Slice 523/654, CT slice, Image size 512x512, Image width 400 mm
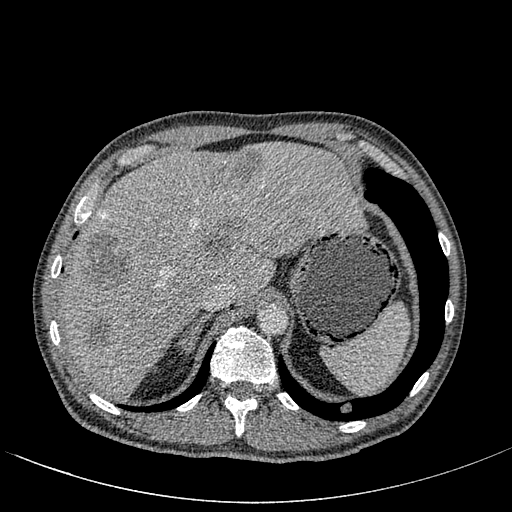

liver: bbox(62, 141, 363, 398) | liver lesion: bbox(87, 316, 112, 345); bbox(204, 150, 263, 188); bbox(84, 231, 132, 288); bbox(203, 219, 245, 264)